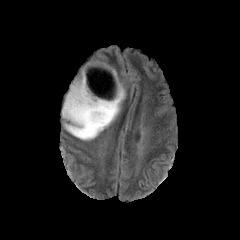
FLAIR magnetic resonance.
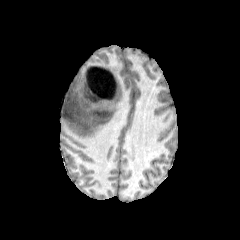
Same slice, T1-weighted MR image.
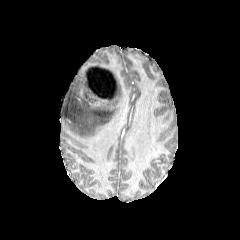
Post-contrast T1-weighted MR.
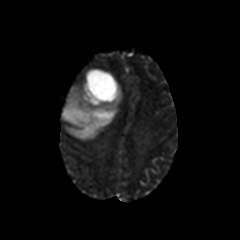
T2-weighted MR image.
Image size 240x240
Annotated regions:
- non-enhancing tumor core: 63:108:75:121, 90:95:107:105, 94:110:109:120
- edema: 61:72:124:140